CT scan slice. Liver.

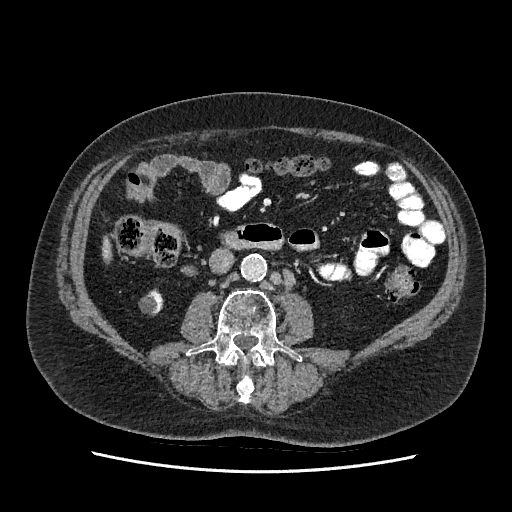

Liver = x1=104 y1=239 x2=110 y2=259.
Kidney = x1=153 y1=292 x2=161 y2=309.